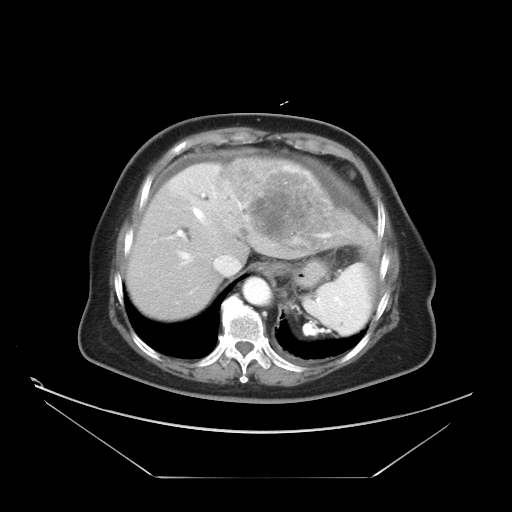 Abdomen | CT image | 512x512
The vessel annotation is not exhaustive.
hepatic vessel: box=[192, 206, 204, 221]; box=[178, 252, 193, 266]; box=[177, 230, 182, 235]; box=[213, 192, 214, 195]; box=[214, 257, 223, 268] | liver tumor: box=[221, 157, 340, 254]